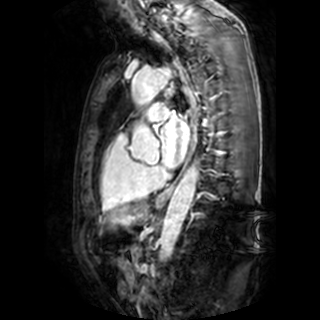

MR image; Cardiac
Left atrium — bbox(160, 116, 189, 167).